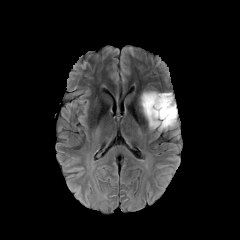
FLAIR MR.
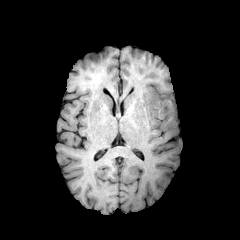
T1-weighted MR image of the same slice.
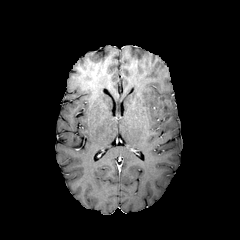
Post-contrast T1-weighted magnetic resonance.
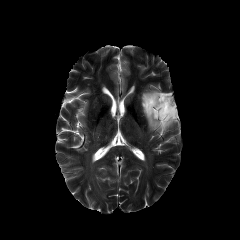
T2-weighted MRI.
240x240
{
  "non-enhancing_tumor_core": [
    "150 96 175 123"
  ],
  "edema": [
    "140 90 177 133"
  ]
}